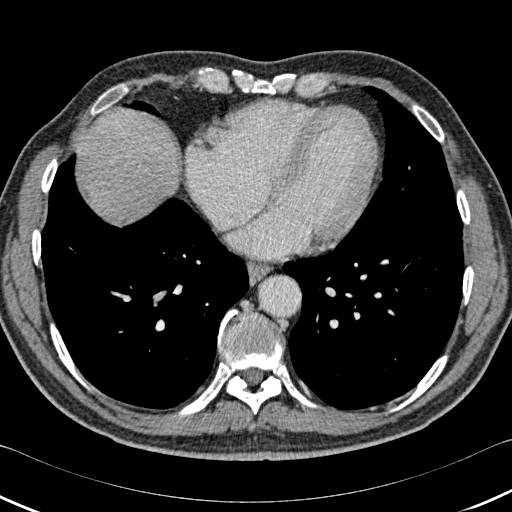

CT scan slice
bone: l=457, t=260, r=483, b=286; l=440, t=343, r=454, b=357; l=447, t=187, r=477, b=217; l=148, t=309, r=348, b=419; l=43, t=321, r=65, b=343; l=244, t=68, r=274, b=98; l=25, t=221, r=53, b=254; l=216, t=400, r=233, b=409; l=80, t=82, r=129, b=120; l=408, t=96, r=451, b=148; l=45, t=147, r=63, b=163 | lung: l=68, t=243, r=210, b=356; l=35, t=160, r=87, b=212; l=311, t=241, r=417, b=366